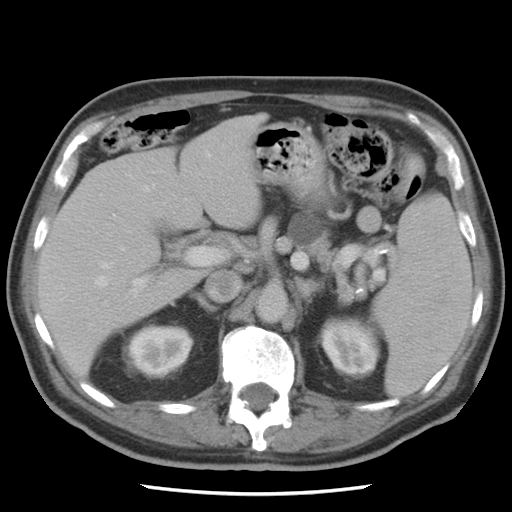
CT.

Segmented structures:
• pancreatic tumor: bbox(289, 212, 323, 244)
• pancreas: bbox(287, 209, 338, 271)